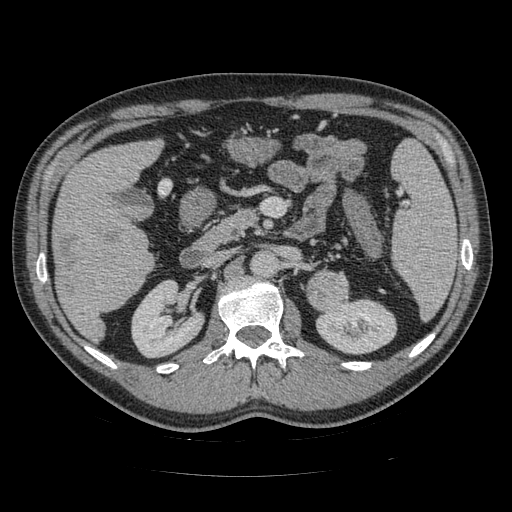
CT; Image size 512x512
The pancreatic tumor appears at (x1=308, y1=271, x2=349, y2=312). The pancreas lies within (x1=219, y1=209, x2=255, y2=237).